Abdomen; CT scan slice 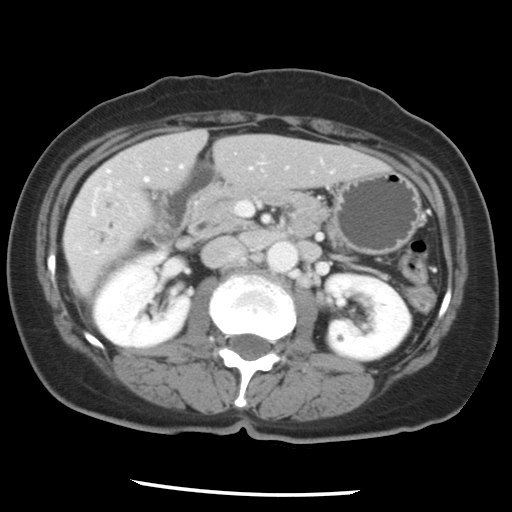

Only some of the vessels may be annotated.
Hepatic vessel: [106, 185, 110, 189], [145, 178, 146, 179].